FLAIR magnetic resonance.
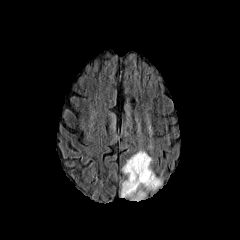
T1-weighted MRI.
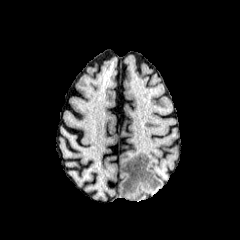
Post-contrast T1-weighted MR image.
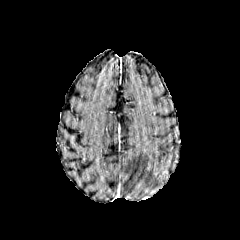
T2-weighted MR image.
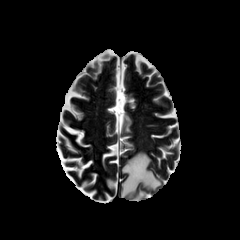
240x240, Brain
Edema: 119, 151, 162, 201.